CT image. 512x512 px. 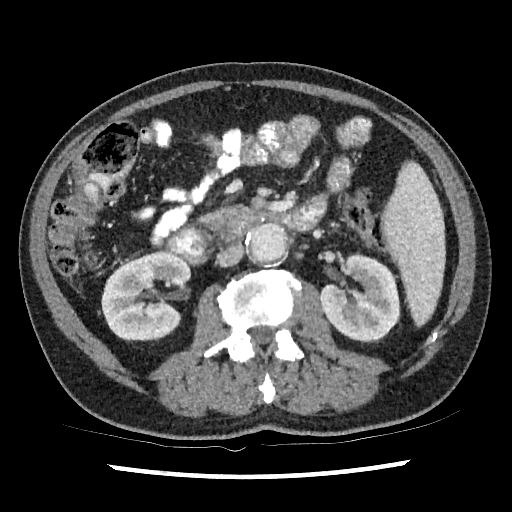 <segmentation>
  <kidney>bbox=[102, 251, 190, 339]; bbox=[320, 255, 398, 340]</kidney>
</segmentation>